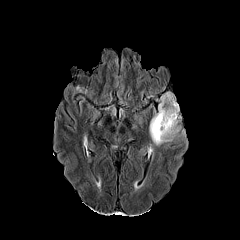
FLAIR MR.
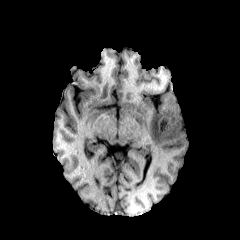
T1-weighted magnetic resonance of the same slice.
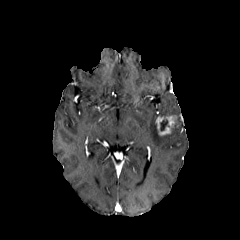
Post-contrast T1-weighted MR.
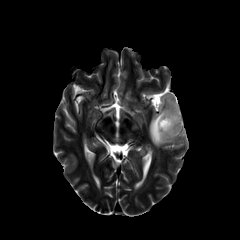
T2-weighted MR image.
Brain. Image size 240x240.
The non-enhancing tumor core is bounded by bbox=[160, 120, 168, 131]. The edema appears at bbox=[149, 93, 185, 147]. The enhancing tumor is bounded by bbox=[155, 113, 178, 136].